512x512, Image width 481 mm, Computed tomography 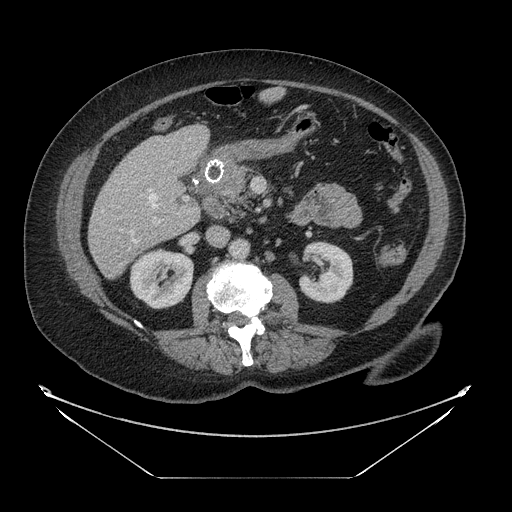 Pancreas = rect(203, 168, 250, 220).